Computed tomography | Slice index 127 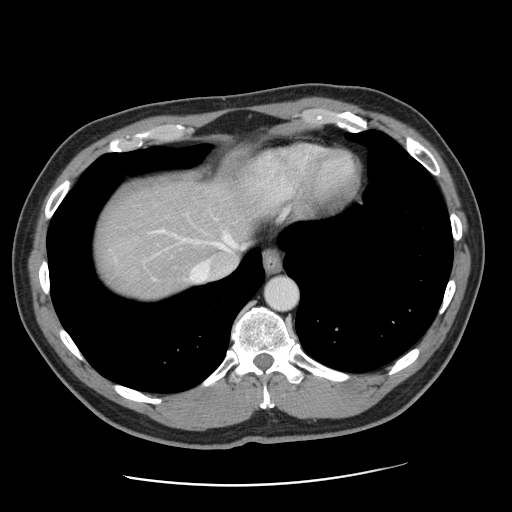
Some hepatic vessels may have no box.
3 hepatic vessel regions are located at <bbox>157, 228, 166, 232</bbox>, <bbox>180, 238, 189, 241</bbox>, <bbox>186, 233, 245, 282</bbox>.